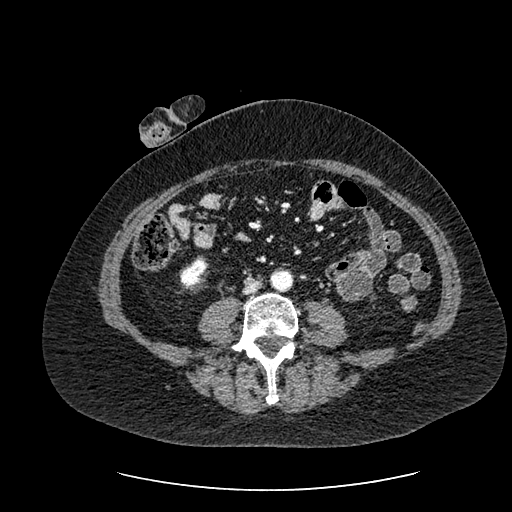
Abdomen | CT slice
Kidney: <box>181,258,206,286</box>.